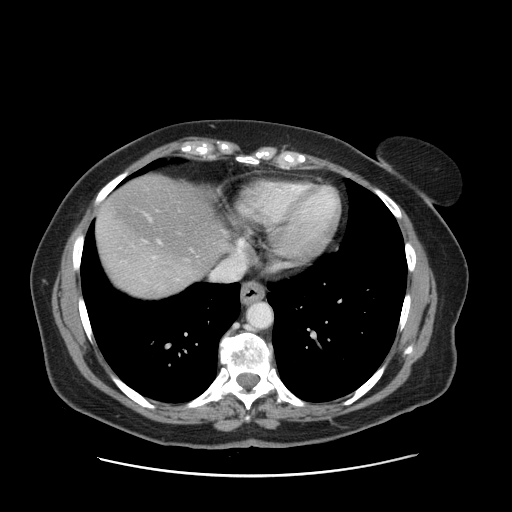 Liver | CT scan slice
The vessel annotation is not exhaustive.
Hepatic vessel: bounding box x1=148, y1=216, x2=150, y2=220.